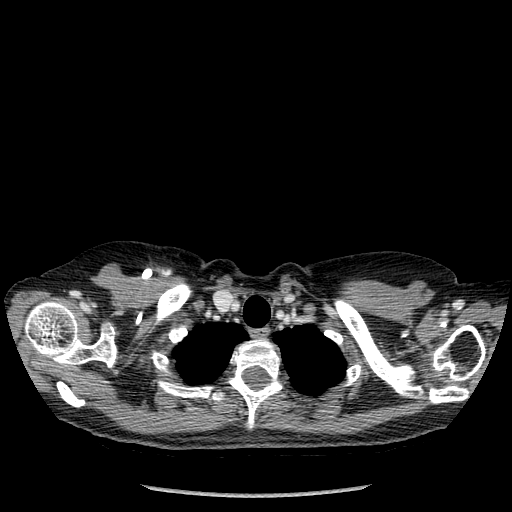

512x512 px, CT, Thorax
lung: (left=243, top=296, right=270, bottom=327), (left=172, top=322, right=247, bottom=384), (left=273, top=324, right=346, bottom=395) | bone: (left=345, top=364, right=361, bottom=385), (left=151, top=351, right=168, bottom=372), (left=25, top=301, right=116, bottom=367), (left=324, top=329, right=343, bottom=344), (left=432, top=325, right=485, bottom=381), (left=168, top=326, right=187, bottom=343), (left=155, top=283, right=191, bottom=324), (left=335, top=300, right=423, bottom=397), (left=429, top=384, right=468, bottom=403), (left=211, top=392, right=224, bottom=401), (left=56, top=381, right=84, bottom=407), (left=158, top=381, right=213, bottom=397), (left=227, top=338, right=282, bottom=428)